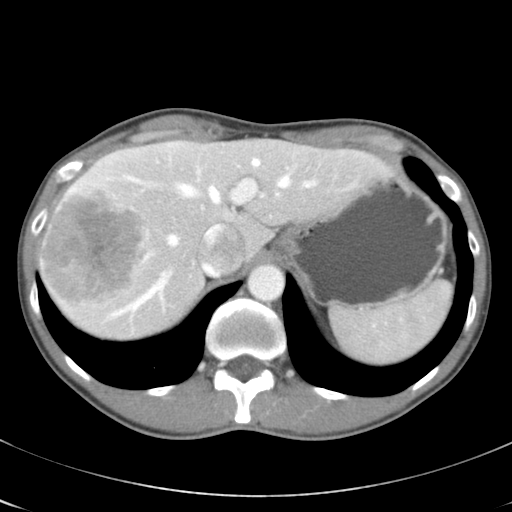 Abdomen, CT slice

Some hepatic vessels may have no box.
Findings:
- liver tumor: [42, 189, 155, 303]
- hepatic vessel: [232, 179, 256, 202], [253, 159, 259, 165], [210, 187, 219, 201], [304, 181, 315, 186], [276, 193, 279, 195], [279, 176, 289, 186], [169, 236, 177, 244], [178, 183, 196, 196], [202, 206, 203, 208], [111, 272, 169, 316], [146, 255, 149, 259], [126, 176, 144, 183]